Liver, Slice 502/816, CT slice 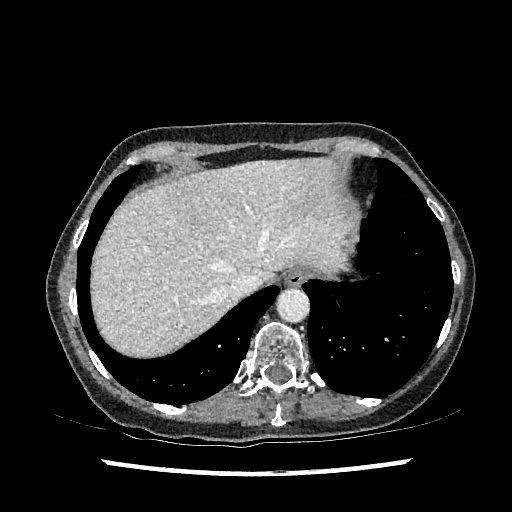 Liver: bounding box 91:157:349:354.
Liver lesion: bounding box 296:198:313:215.